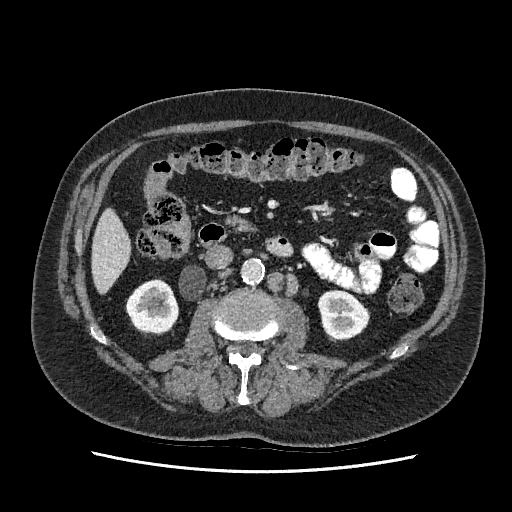

Computed tomography
Kidney: bounding box {"x1": 319, "y1": 291, "x2": 368, "y2": 338}, {"x1": 127, "y1": 280, "x2": 177, "y2": 332}.
Liver: bounding box {"x1": 92, "y1": 209, "x2": 130, "y2": 292}.